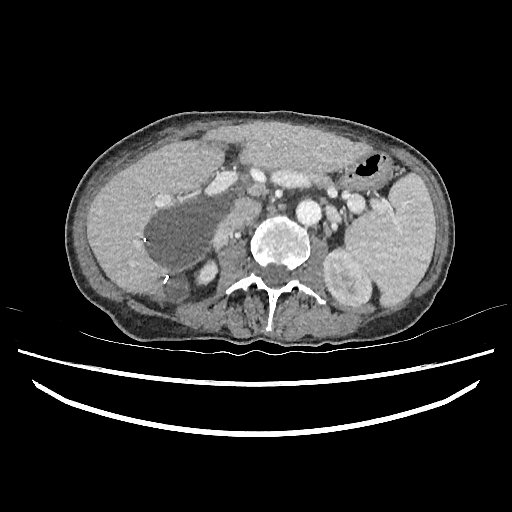
Abdomen; CT slice
liver_lesion:
  - [144, 192, 231, 302]
liver:
  - [223, 187, 240, 203]
  - [87, 122, 369, 301]
kidney:
  - [199, 262, 217, 282]
  - [323, 250, 371, 304]